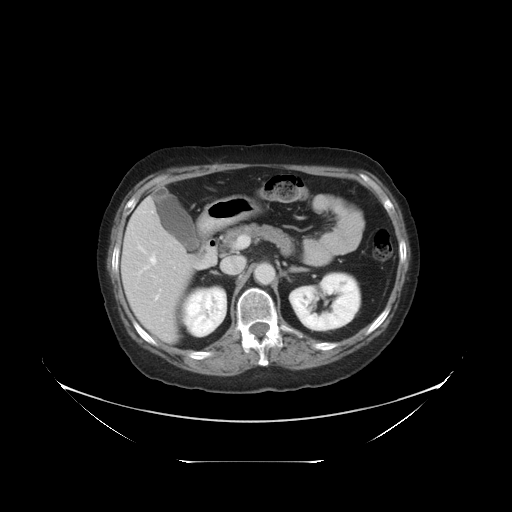
Computed tomography | 512x512
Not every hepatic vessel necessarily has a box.
hepatic_vessel:
  - (143, 266, 146, 269)
  - (155, 295, 158, 299)
  - (150, 254, 155, 264)
  - (138, 245, 144, 251)
  - (221, 256, 245, 272)
  - (139, 270, 142, 273)